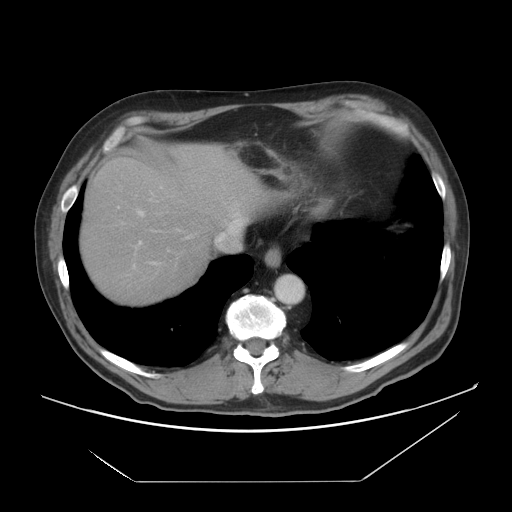

Computed tomography | 512x512
Liver: (80, 143, 290, 304).